Liver. CT. Slice index 25.
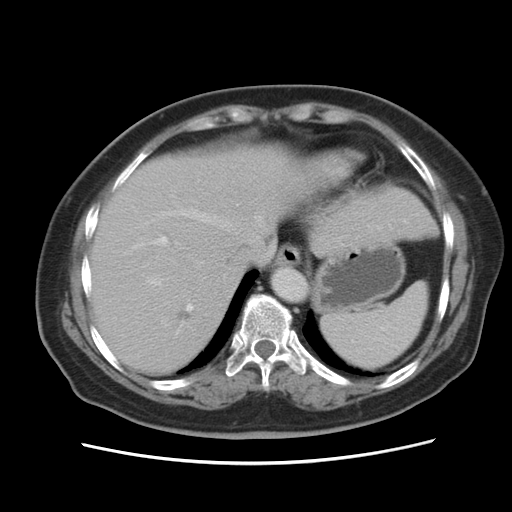

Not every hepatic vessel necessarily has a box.
9 hepatic vessel regions are bounded by (x1=133, y1=244, x2=143, y2=248), (x1=175, y1=242, x2=177, y2=243), (x1=187, y1=304, x2=193, y2=310), (x1=148, y1=277, x2=161, y2=285), (x1=181, y1=322, x2=184, y2=326), (x1=221, y1=225, x2=224, y2=227), (x1=153, y1=237, x2=167, y2=244), (x1=181, y1=211, x2=216, y2=224), (x1=218, y1=220, x2=221, y2=221).